FLAIR MRI.
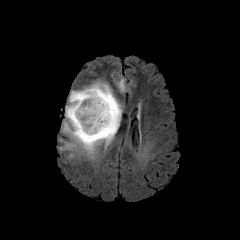
T1-weighted magnetic resonance.
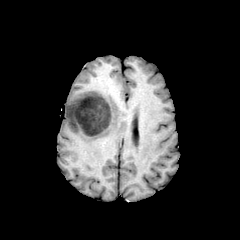
Post-contrast T1-weighted MR image.
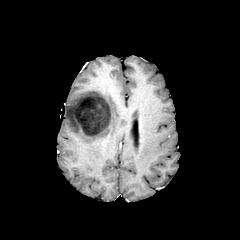
T2-weighted MR.
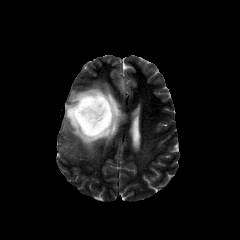
Head
Non-enhancing tumor core — x1=88, y1=84, x2=112, y2=96; x1=68, y1=92, x2=113, y2=143.
Edema — x1=106, y1=90, x2=121, y2=145; x1=61, y1=82, x2=106, y2=153.